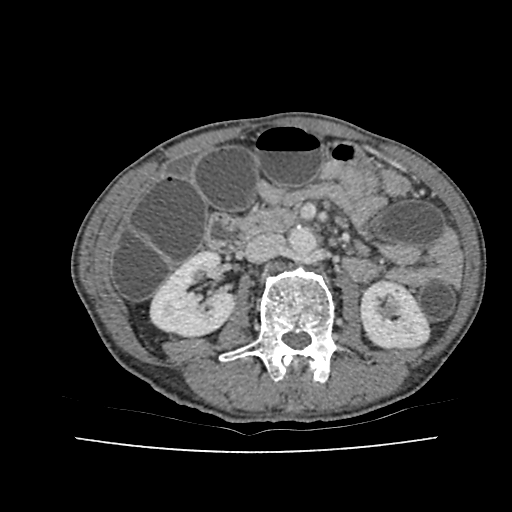

CT. Abdomen.
Segmented structures:
- kidney: 151 252 233 335, 361 282 428 347